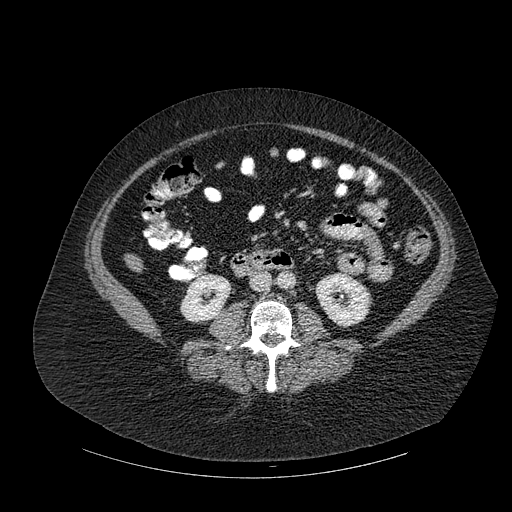 Image size 512x512, CT image, Liver

Kidney: bounding box region(181, 274, 230, 321); region(316, 273, 368, 325).
Liver: bounding box region(134, 261, 142, 271); region(124, 254, 139, 267).
Bone: bounding box region(241, 301, 299, 391).